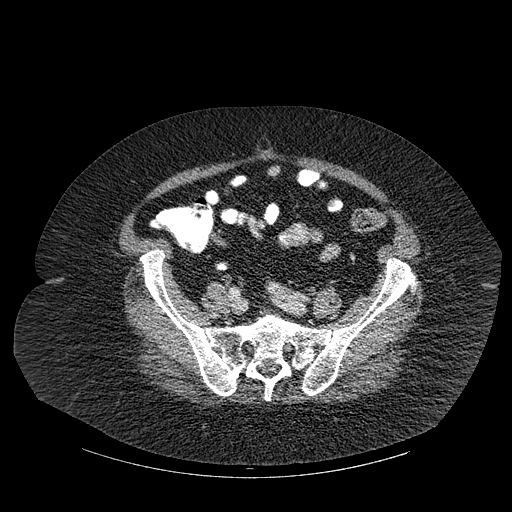

512x512 px, CT
<segmentation>
  <bone>left=140, top=249, right=415, bottom=400</bone>
</segmentation>